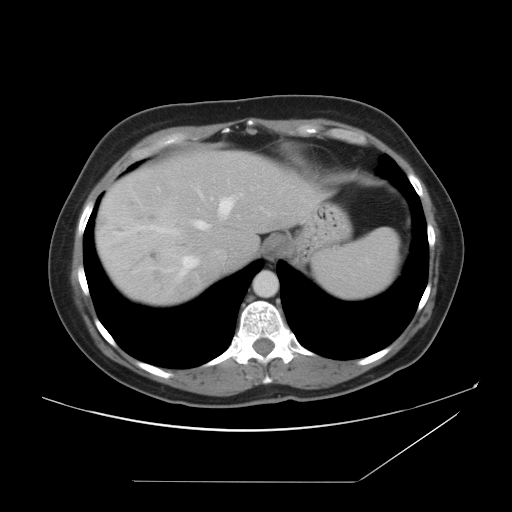 CT image.

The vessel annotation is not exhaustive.
Segmented structures:
- liver tumor: x1=100, y1=219, x2=107, y2=227
- hepatic vessel: x1=165, y1=270, x2=168, y2=272; x1=194, y1=220, x2=210, y2=229; x1=114, y1=225, x2=165, y2=235; x1=173, y1=230, x2=176, y2=234; x1=240, y1=193, x2=241, y2=195; x1=182, y1=256, x2=198, y2=267; x1=197, y1=189, x2=202, y2=197; x1=219, y1=198, x2=233, y2=217